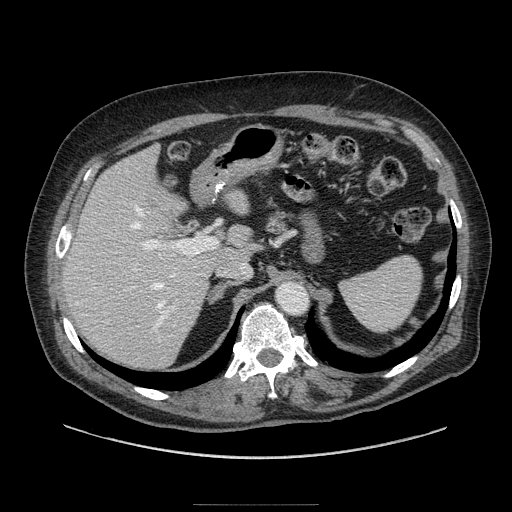 CT image
<segmentation>
  <pancreas>box(259, 211, 295, 233)</pancreas>
</segmentation>